Computed tomography, 512x512 px, Liver 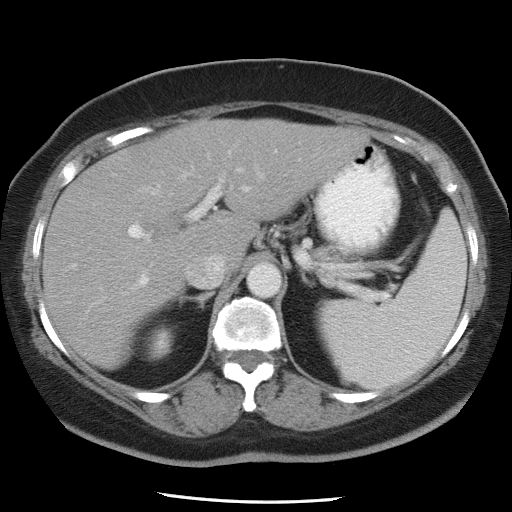 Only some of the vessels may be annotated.
<segmentation>
  <hepatic_vessel>[189, 186, 219, 218], [243, 186, 246, 189], [129, 224, 140, 236], [239, 168, 241, 169]</hepatic_vessel>
</segmentation>